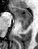
38x49 px, MRI
posterior_hippocampus:
  - [19, 21, 31, 29]
anterior_hippocampus:
  - [10, 7, 32, 20]